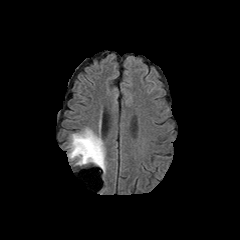
FLAIR MR.
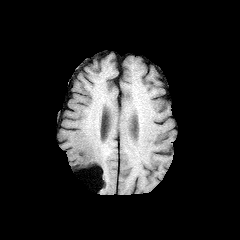
T1-weighted magnetic resonance of the same slice.
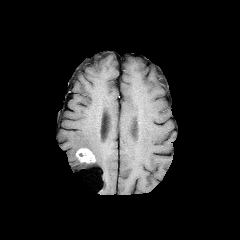
Post-contrast T1-weighted MR.
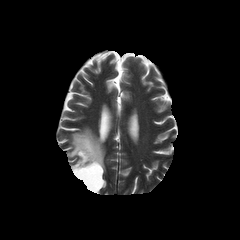
T2-weighted MR image.
Image size 240x240, Brain
Segmented structures:
• enhancing tumor: [76,148,96,163]
• edema: [67,127,107,174]
• non-enhancing tumor core: [82,151,103,169]